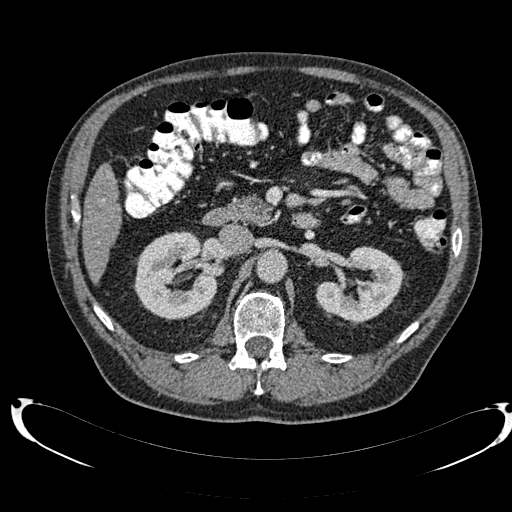

CT slice
{"kidney": ["l=316, t=246, r=402, b=323", "l=134, t=232, r=223, b=319"], "liver": ["l=82, t=164, r=120, b=283"]}